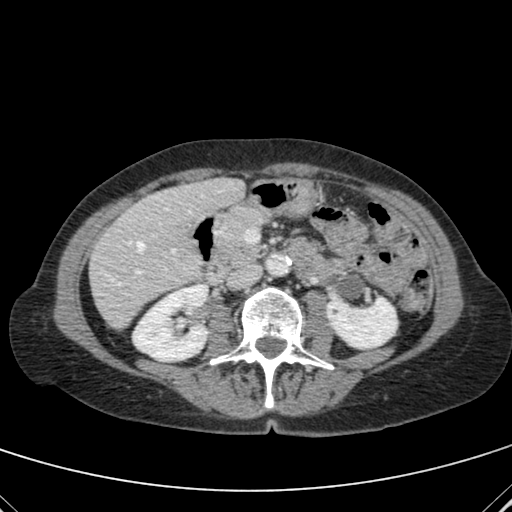
CT scan slice. Image size 512x512.
Kidney at {"x1": 133, "y1": 285, "x2": 207, "y2": 361}, {"x1": 327, "y1": 298, "x2": 396, "y2": 348}.
Liver at {"x1": 89, "y1": 178, "x2": 245, "y2": 326}.